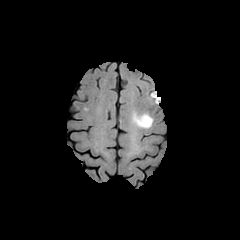
FLAIR magnetic resonance.
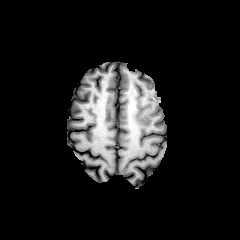
Same slice, T1-weighted MR image.
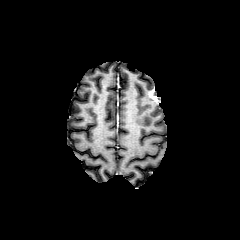
Post-contrast T1-weighted magnetic resonance.
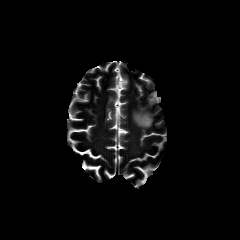
T2-weighted MR of the same slice.
The edema lies within {"x1": 132, "y1": 110, "x2": 153, "y2": 128}. The enhancing tumor lies within {"x1": 149, "y1": 88, "x2": 160, "y2": 102}.